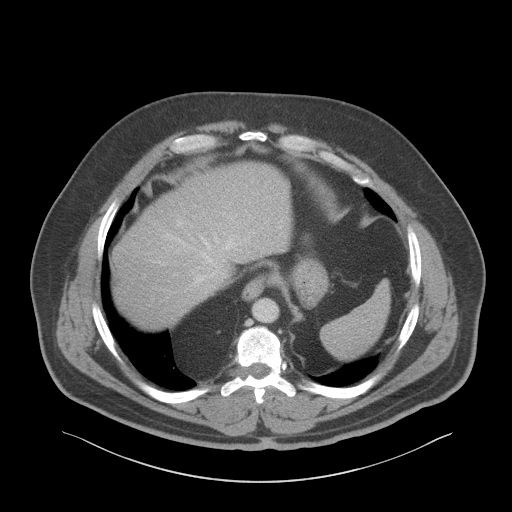

CT, 512x512

Liver at 113:165:288:332.